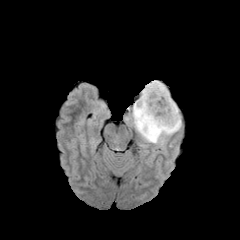
FLAIR MRI.
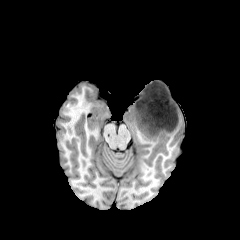
T1-weighted MRI.
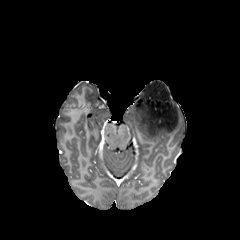
Post-contrast T1-weighted magnetic resonance.
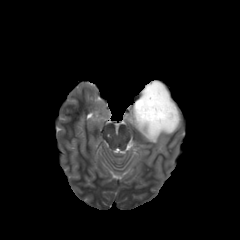
T2-weighted MR image of the same slice.
Brain
The edema is located at rect(125, 98, 181, 149). The non-enhancing tumor core lies within rect(134, 81, 178, 135).